Image size 512x512. Abdomen. Image width 348 mm. CT.

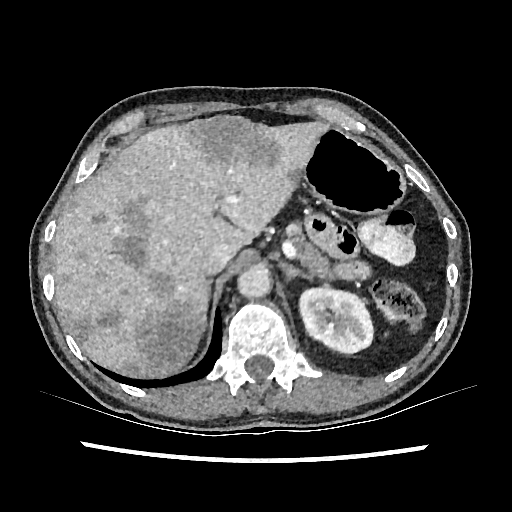 <segmentation>
  <kidney>(left=300, top=288, right=372, bottom=352)</kidney>
  <focal_liver_lesion>(left=91, top=212, right=107, bottom=224), (left=184, top=117, right=283, bottom=171), (left=70, top=317, right=93, bottom=344), (left=115, top=195, right=203, bottom=376), (left=77, top=251, right=86, bottom=260), (left=94, top=305, right=123, bottom=335), (left=286, top=166, right=303, bottom=186)</focal_liver_lesion>
  <liver>(left=53, top=122, right=326, bottom=374)</liver>
</segmentation>